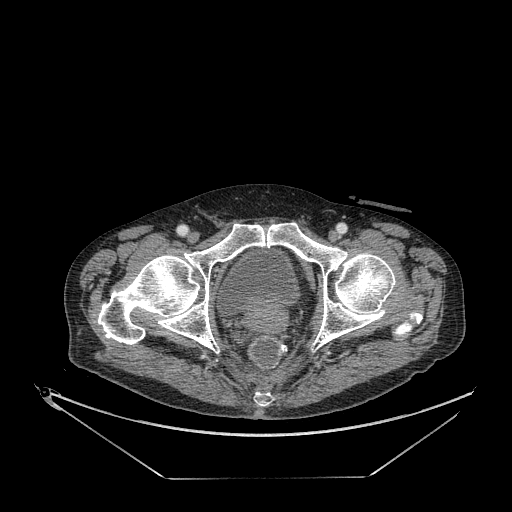

CT
urinary_bladder:
  - [217,247,299,316]